Magnetic resonance, Hippocampus 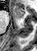

- anterior hippocampus: l=13, t=6, r=24, b=19